FLAIR MR.
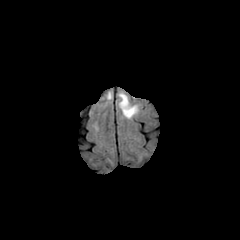
T1-weighted MR.
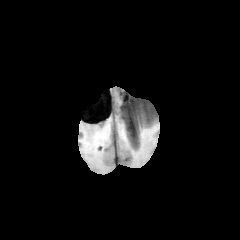
Post-contrast T1-weighted MR image.
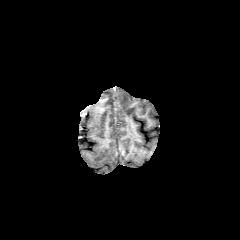
T2-weighted magnetic resonance.
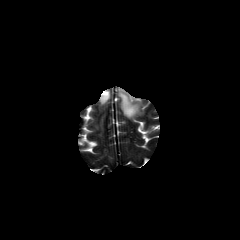
Image size 240x240, Brain
Edema = rect(118, 91, 139, 119).